512x512 px. CT. Lung. 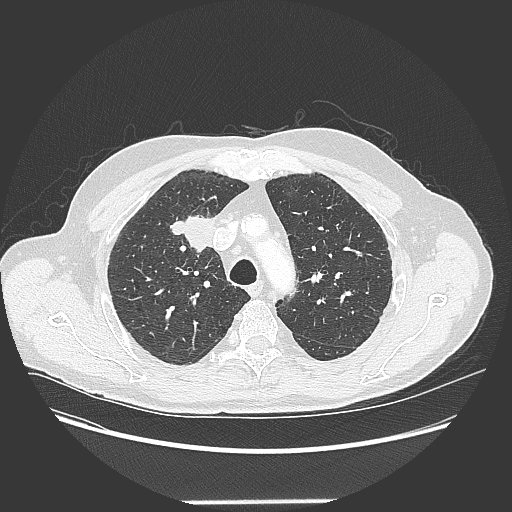
lung_tumor:
  - left=172, top=215, right=216, bottom=252